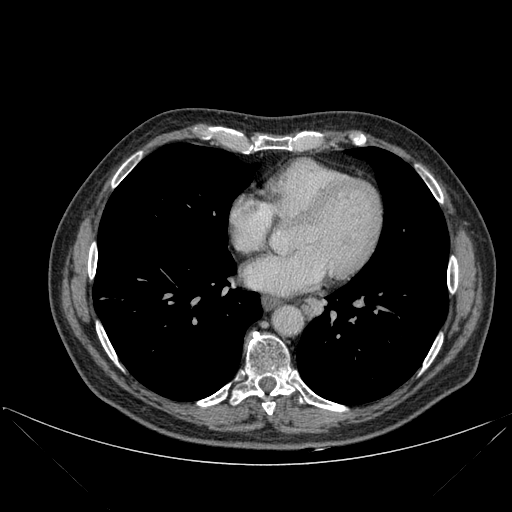
CT slice.
2 lung regions appear at l=296, t=147, r=449, b=404; l=92, t=143, r=262, b=400. 11 bone regions appear at l=427, t=173, r=442, b=202; l=262, t=402, r=275, b=414; l=88, t=242, r=97, b=278; l=301, t=132, r=320, b=135; l=255, t=136, r=292, b=149; l=234, t=332, r=346, b=411; l=112, t=156, r=134, b=187; l=96, t=323, r=118, b=365; l=422, t=335, r=442, b=370; l=447, t=256, r=457, b=292; l=197, t=384, r=229, b=406.